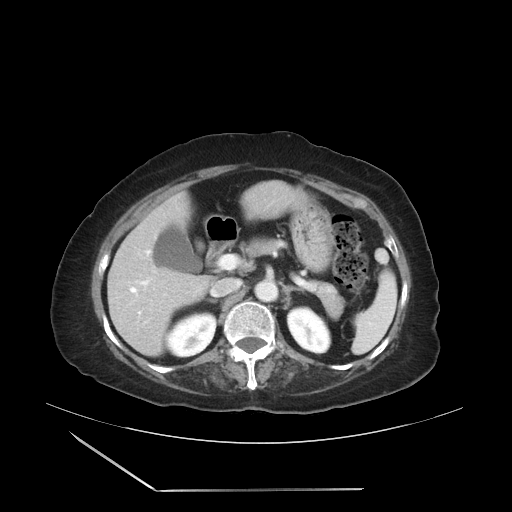 CT slice, 512x512, Liver
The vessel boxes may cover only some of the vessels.
4 hepatic vessel regions appear at <bbox>153, 271, 156, 273</bbox>, <bbox>128, 277, 151, 302</bbox>, <bbox>139, 250, 150, 258</bbox>, <bbox>138, 311, 141, 318</bbox>.